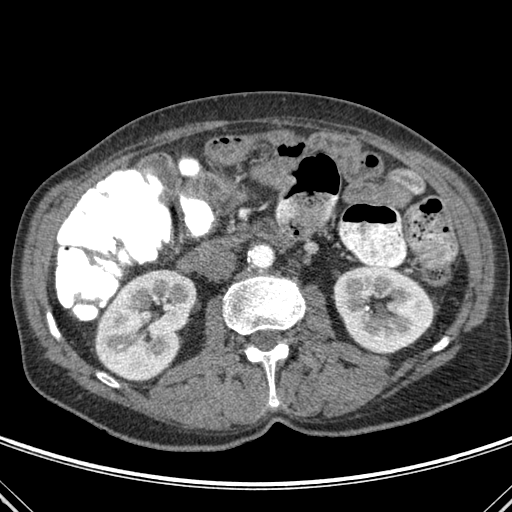
Abdomen, 512x512, CT scan slice

2 kidney regions are bounded by rect(96, 274, 195, 379); rect(335, 264, 432, 352). 5 bone regions appear at rect(97, 372, 119, 387); rect(223, 272, 304, 334); rect(47, 312, 59, 338); rect(432, 337, 448, 350); rect(244, 342, 288, 406).